Brain
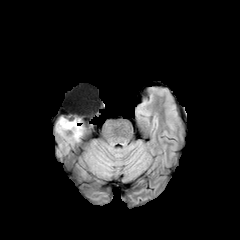
FLAIR MR image.
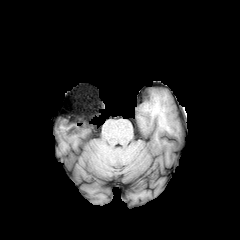
Same slice, T1-weighted magnetic resonance.
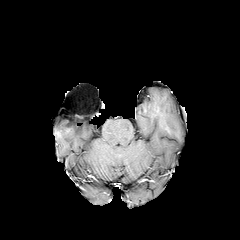
Post-contrast T1-weighted MR image of the same slice.
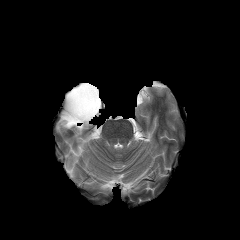
T2-weighted magnetic resonance.
Non-enhancing tumor core — bbox=[60, 115, 78, 125].
Edema — bbox=[56, 117, 83, 142].